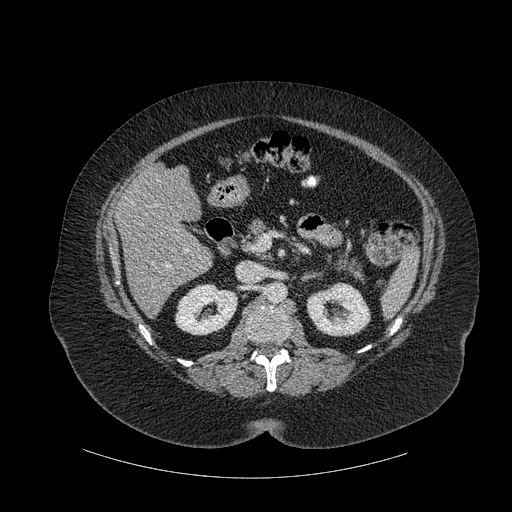 Image size 512x512 | CT slice

kidney:
  - x1=307 y1=283 x2=369 y2=335
  - x1=176 y1=285 x2=236 y2=334
bone:
  - x1=178 y1=359 x2=192 y2=366
  - x1=391 y1=318 x2=401 y2=334
  - x1=252 y1=349 x2=290 y2=391
  - x1=139 y1=324 x2=151 y2=344
  - x1=247 y1=300 x2=289 y2=341
liver:
  - x1=116 y1=162 x2=213 y2=312